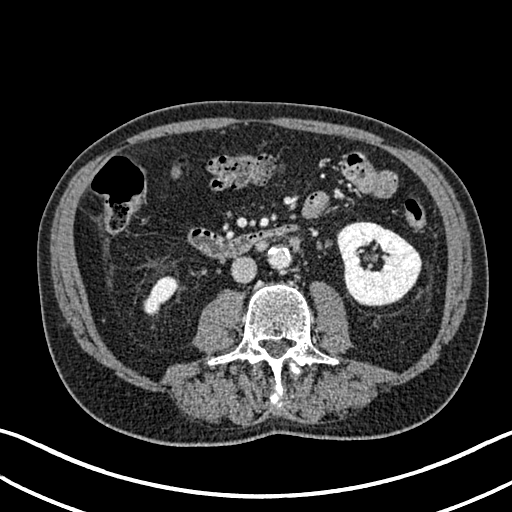

512x512; CT
kidney:
  - l=145, t=277, r=176, b=313
  - l=338, t=222, r=420, b=304